512x512 px | CT scan slice | Field of view 496 mm wide, 0.80 mm slice spacing | Slice 253 of 537
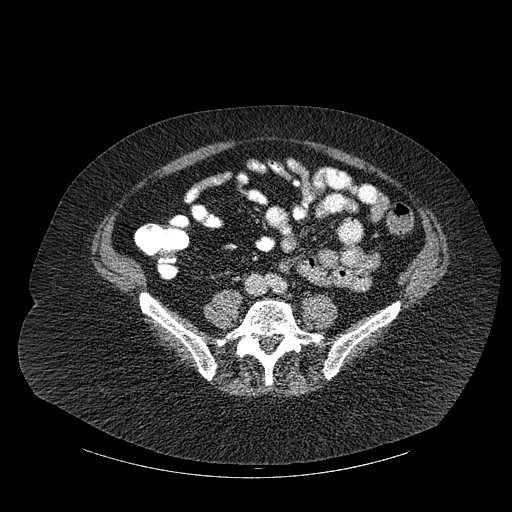
Bone: bounding box <bbox>140, 293, 216, 380</bbox>, <bbox>323, 301, 399, 379</bbox>, <bbox>217, 300, 322, 384</bbox>.